CT scan slice | Slice 36 of 55
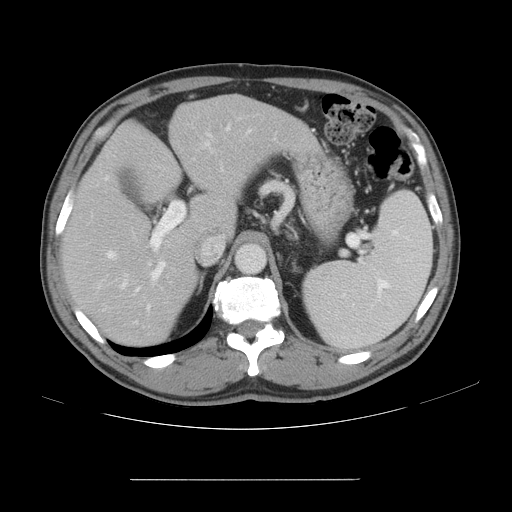
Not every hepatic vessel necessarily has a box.
• hepatic vessel: region(220, 165, 222, 171); region(246, 129, 250, 135); region(148, 261, 150, 264); region(207, 133, 211, 137); region(227, 126, 229, 130); region(120, 274, 127, 288); region(105, 176, 108, 179); region(150, 237, 159, 250); region(151, 261, 165, 284); region(146, 305, 150, 312); region(134, 320, 137, 323); region(107, 251, 115, 258); region(135, 287, 139, 291); region(205, 141, 213, 152); region(103, 309, 104, 310)